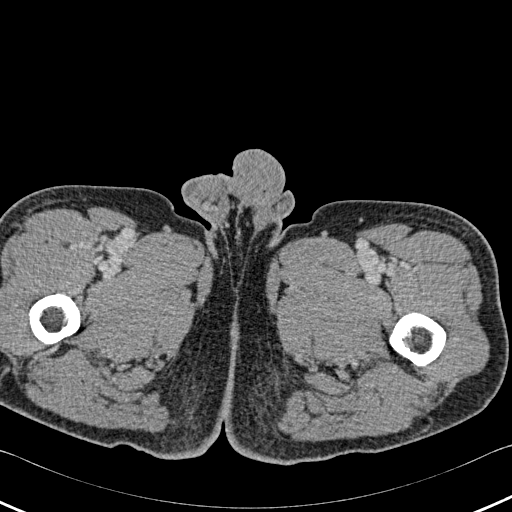

512x512 | CT

2 bone regions are bounded by 389:313:445:365, 29:294:80:343.